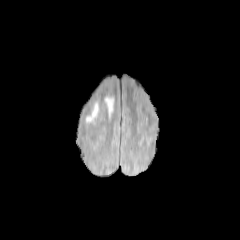
FLAIR MRI.
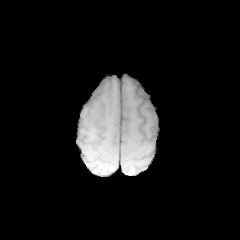
T1-weighted MRI.
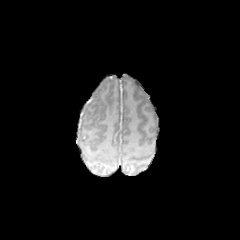
Post-contrast T1-weighted magnetic resonance.
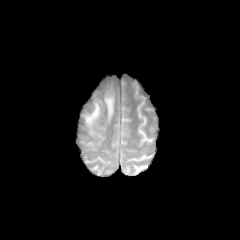
T2-weighted MR image.
Head
2 edema regions are bounded by l=86, t=103, r=99, b=127; l=104, t=95, r=114, b=120.